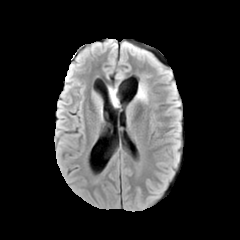
FLAIR MR.
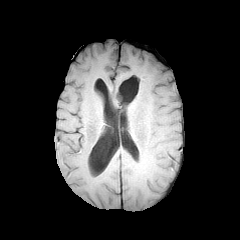
T1-weighted magnetic resonance.
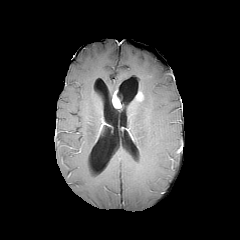
Post-contrast T1-weighted MR image.
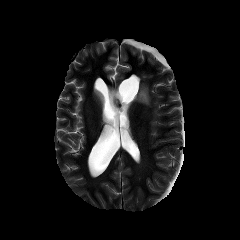
T2-weighted MRI.
Brain
Edema at (left=108, top=86, right=129, bottom=109), (left=136, top=82, right=149, bottom=103).
Enhancing tumor at (left=112, top=91, right=120, bottom=107).